Field of view 314x314 mm; CT
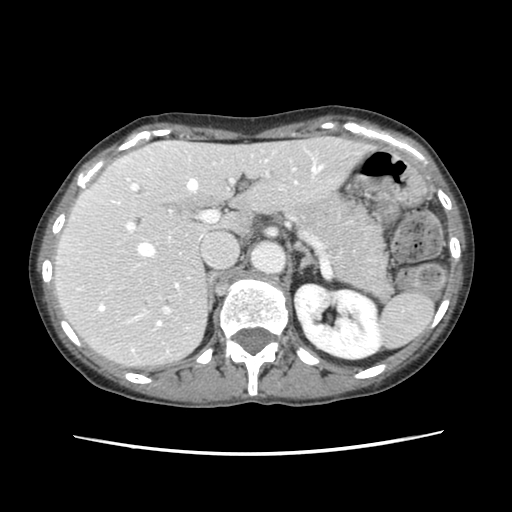 The spleen is located at rect(378, 294, 433, 348).